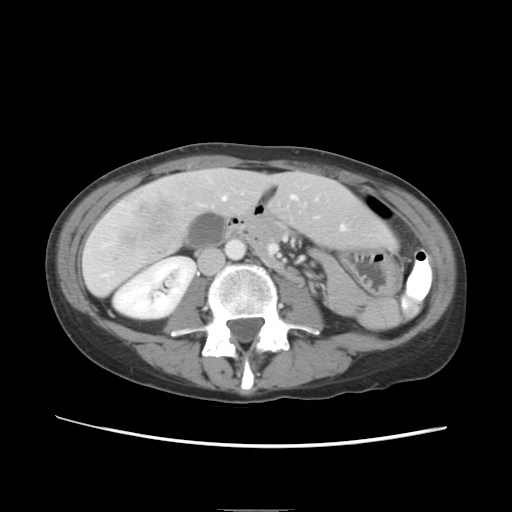

Image size 512x512, CT
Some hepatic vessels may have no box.
Liver tumor — l=114, t=200, r=188, b=263.
Hepatic vessel — l=222, t=196, r=226, b=199; l=87, t=249, r=90, b=251; l=269, t=245, r=275, b=252; l=291, t=194, r=296, b=198; l=102, t=242, r=112, b=246; l=341, t=225, r=344, b=229; l=102, t=271, r=113, b=281.